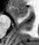 Magnetic resonance | Hippocampus | 39x45 px
<segmentation>
  <anterior_hippocampus><box>10,6,27,17</box></anterior_hippocampus>
</segmentation>